FLAIR magnetic resonance.
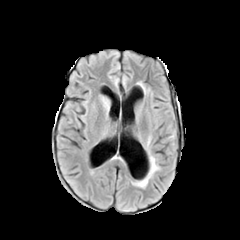
T1-weighted MR.
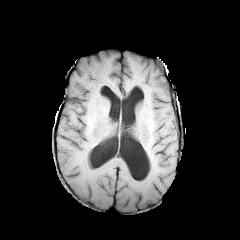
Post-contrast T1-weighted MRI.
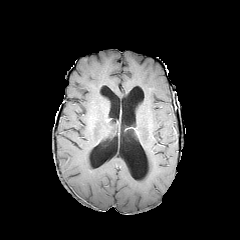
T2-weighted MR.
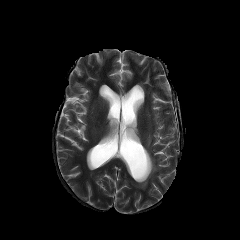
Edema: bounding box x1=136 y1=136 x2=159 y2=188.